Abdomen. Computed tomography.
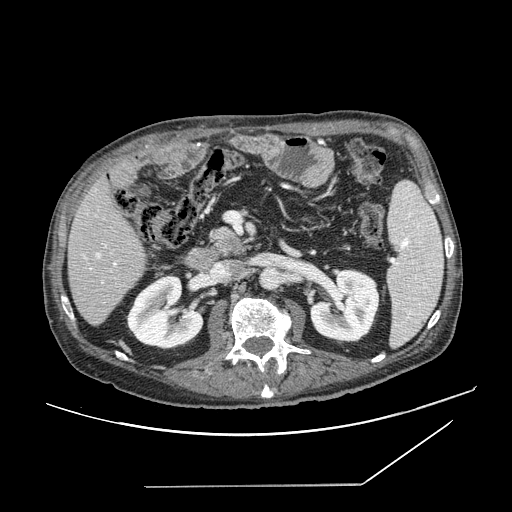 Findings:
* pancreas: x1=212, y1=228, x2=242, y2=253
* pancreatic tumor: x1=225, y1=238, x2=244, y2=253